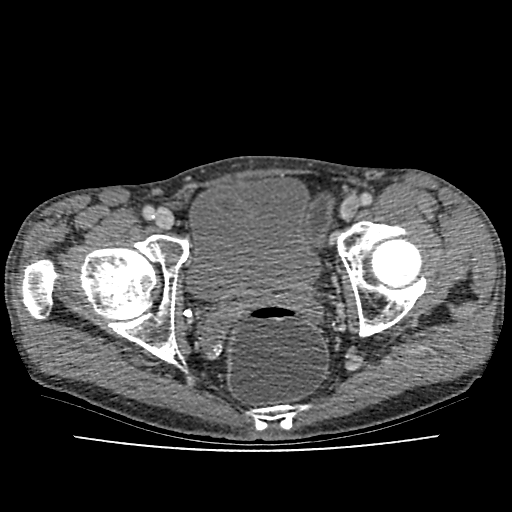

Computed tomography
Urinary bladder: bounding box left=186, top=172, right=320, bottom=302.